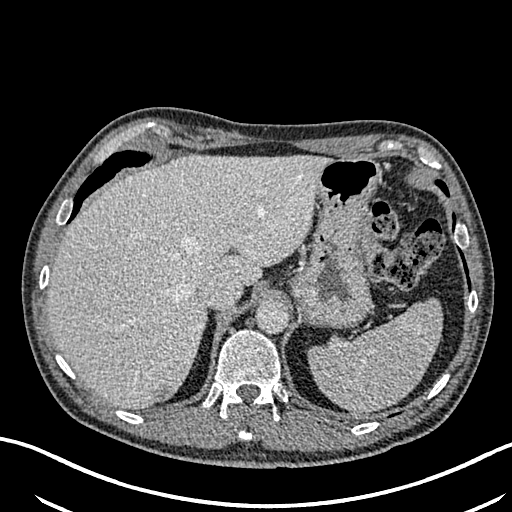

Abdomen. 512x512. CT image. <segmentation>
  <liver>box(49, 155, 331, 408)</liver>
  <hepatic_lesion>box(152, 384, 173, 401)</hepatic_lesion>
</segmentation>